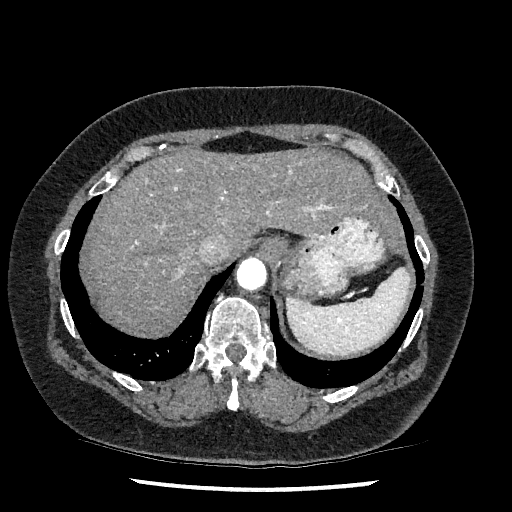

CT image. Liver at 86, 149, 405, 334.